Computed tomography, Image size 512x512 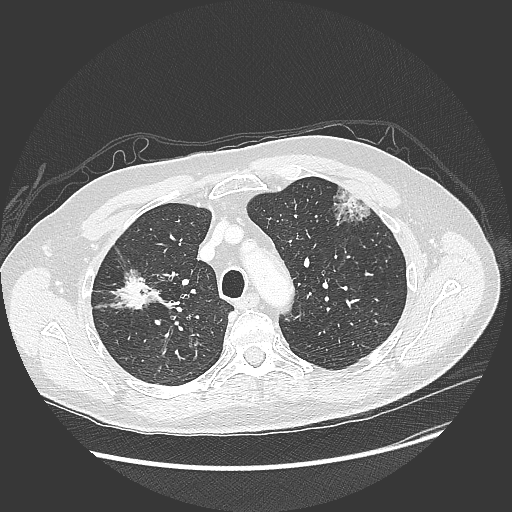
{
  "lung_tumor": [
    "box(92, 260, 172, 313)"
  ]
}